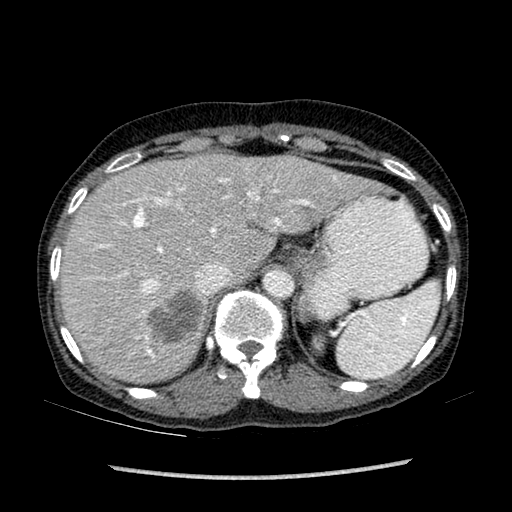
CT scan slice

Liver: region(60, 155, 375, 383).
Liver lesion: region(145, 291, 202, 344).